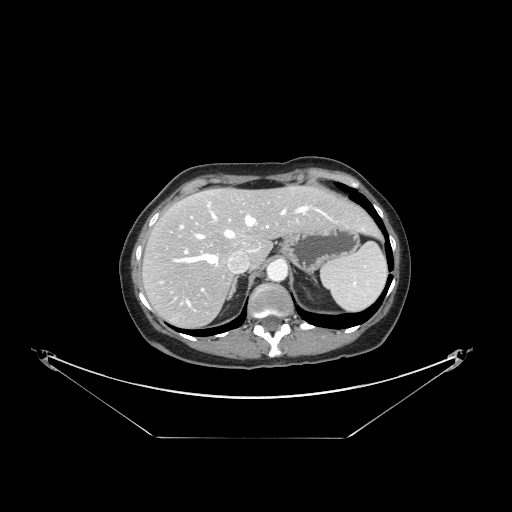 Liver. Computed tomography. Image size 512x512.
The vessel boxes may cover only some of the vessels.
6 hepatic vessel regions are bounded by box(198, 235, 202, 237); box(225, 231, 233, 236); box(299, 208, 306, 211); box(213, 215, 214, 217); box(246, 216, 254, 224); box(282, 211, 284, 213).